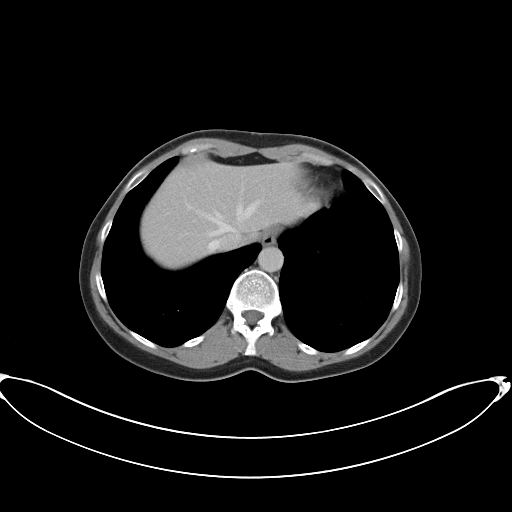

CT image, Liver
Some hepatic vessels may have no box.
5 hepatic vessel regions are bounded by x1=235, y1=198, x2=264, y2=218; x1=241, y1=184, x2=243, y2=193; x1=187, y1=205, x2=191, y2=208; x1=208, y1=240, x2=219, y2=249; x1=198, y1=211, x2=233, y2=236.